FLAIR magnetic resonance.
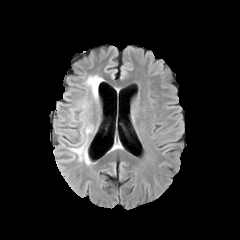
T1-weighted magnetic resonance.
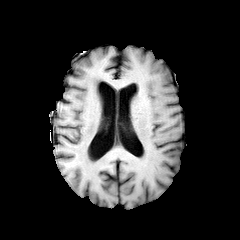
Post-contrast T1-weighted MR.
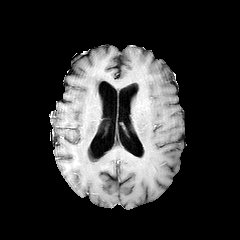
T2-weighted magnetic resonance.
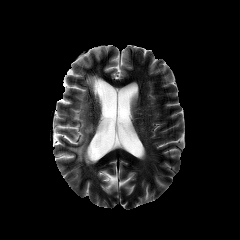
edema: {"x1": 67, "y1": 75, "x2": 102, "y2": 165}